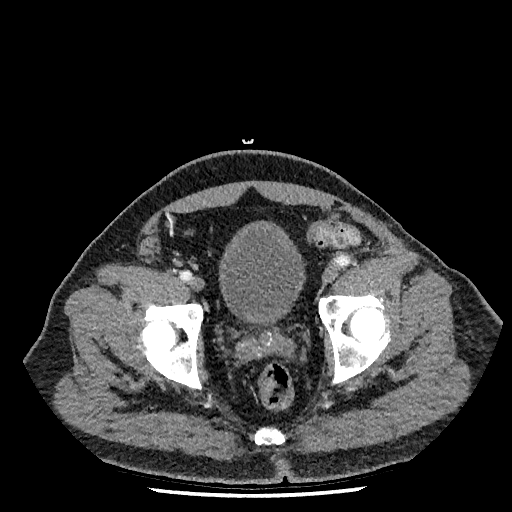 Pelvis, CT scan slice
The urinary bladder is at left=218, top=220, right=306, bottom=324.